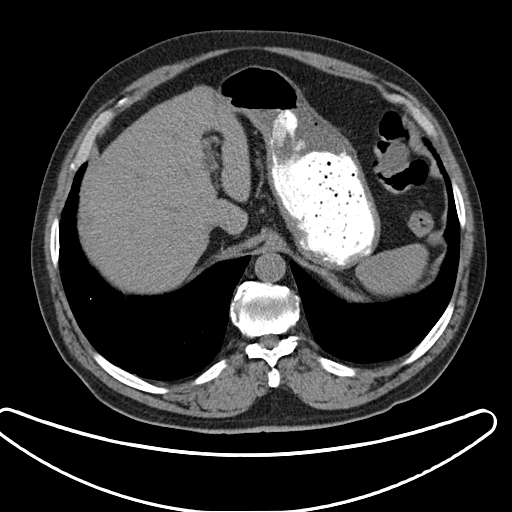

Abdomen, CT slice
The spleen appears at [358, 246, 426, 295].